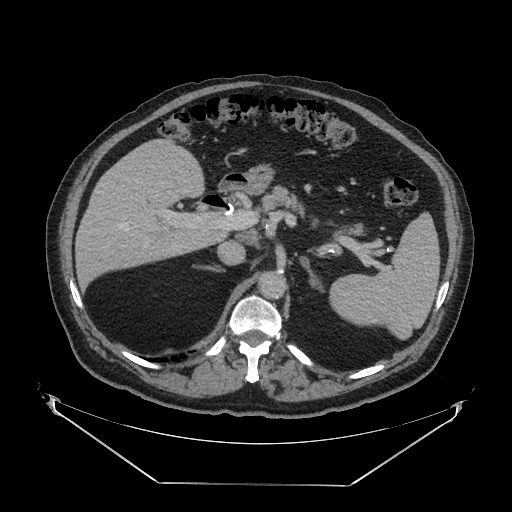
CT slice.
Findings:
• pancreas: [263,187,304,215], [345,223,363,235]